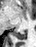 Medial temporal lobe, MR image
The posterior hippocampus appears at 14:31:26:39.